240x240; Slice index 59; Head
FLAIR magnetic resonance.
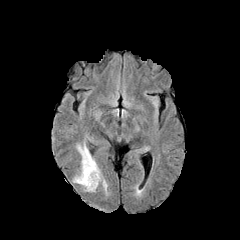
T1-weighted MR.
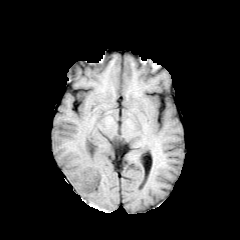
Post-contrast T1-weighted MR image.
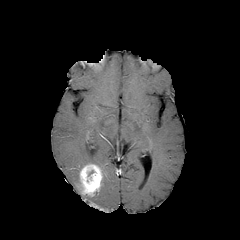
T2-weighted MRI.
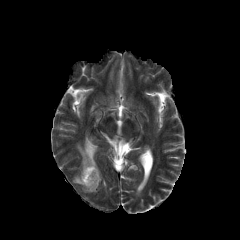
The edema is at <bbox>76, 143, 96, 167</bbox>. The enhancing tumor lies within <bbox>75, 163, 102, 194</bbox>.